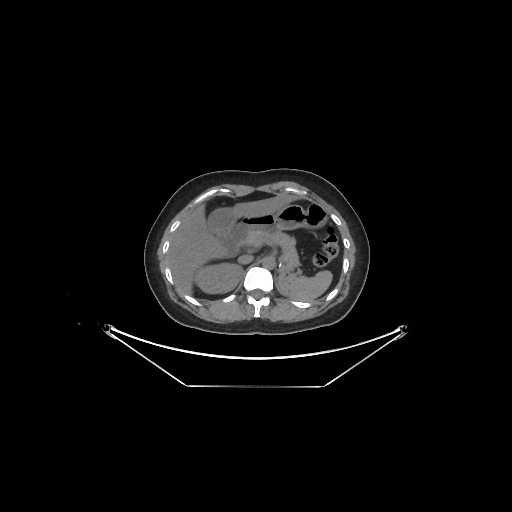
CT

The kidney is at 198, 264, 242, 293. 2 liver regions are bounded by 237, 195, 297, 218; 161, 205, 227, 288.